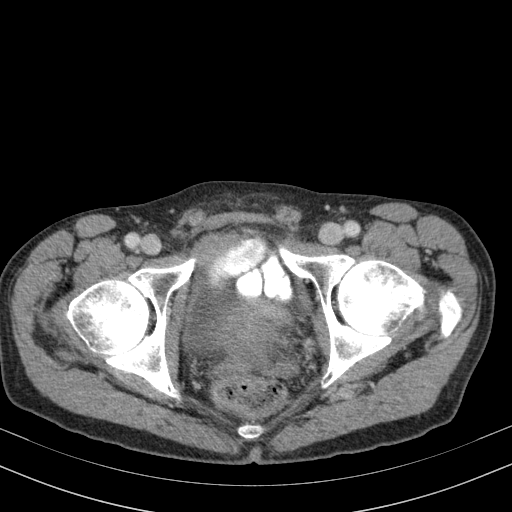

CT image | Pelvis
2 urinary bladder regions appear at (192, 237, 234, 281), (177, 278, 287, 371).